240x240, Field of view 240x240 mm, Head
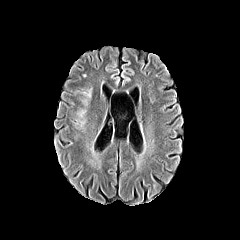
FLAIR magnetic resonance.
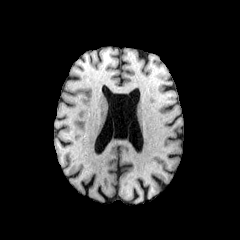
T1-weighted MR of the same slice.
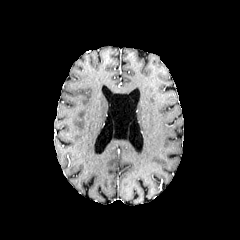
Post-contrast T1-weighted MR image of the same slice.
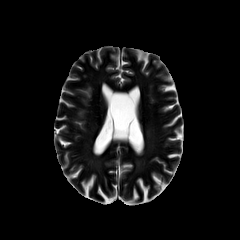
T2-weighted MRI of the same slice.
edema: bbox(76, 109, 86, 117); bbox(82, 89, 91, 99); bbox(73, 118, 86, 126)